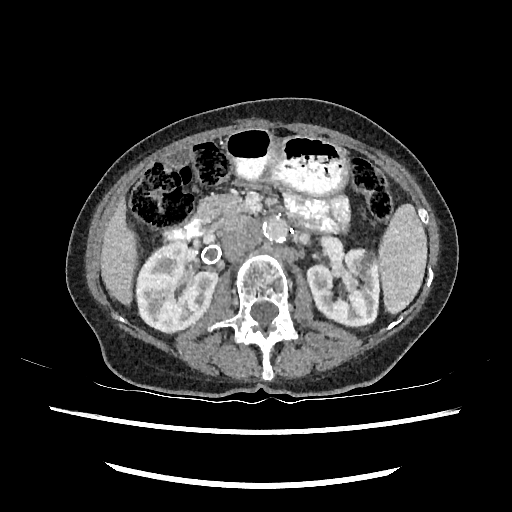

Computed tomography

{
  "kidney": [
    "region(307, 248, 380, 325)",
    "region(137, 245, 217, 331)"
  ],
  "liver": [
    "region(101, 202, 136, 303)"
  ]
}